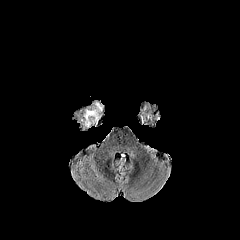
FLAIR magnetic resonance.
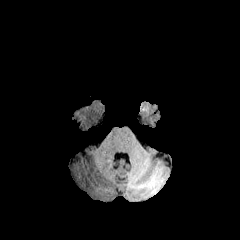
T1-weighted magnetic resonance.
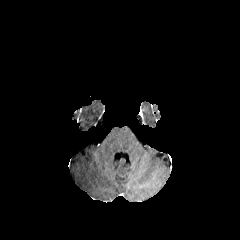
Same slice, post-contrast T1-weighted magnetic resonance.
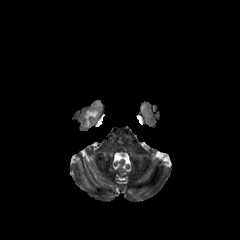
T2-weighted MRI.
Head
{
  "edema": [
    "box(75, 100, 103, 129)"
  ]
}